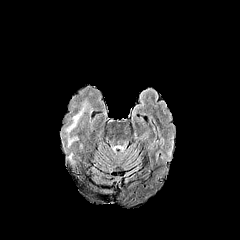
FLAIR MR.
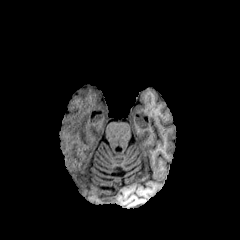
Same slice, T1-weighted MR.
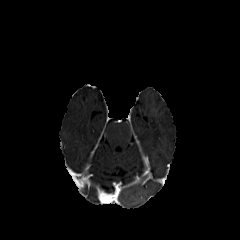
Same slice, post-contrast T1-weighted MR.
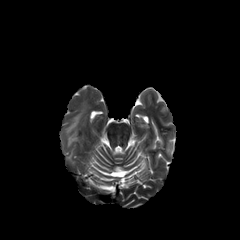
T2-weighted magnetic resonance.
Head.
Edema = [64, 100, 91, 148].